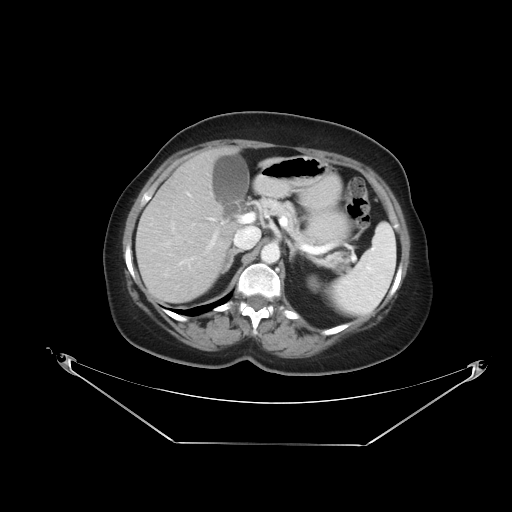 CT scan slice.

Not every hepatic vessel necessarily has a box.
8 hepatic vessel regions are bounded by {"x1": 187, "y1": 192, "x2": 189, "y2": 195}, {"x1": 221, "y1": 221, "x2": 223, "y2": 224}, {"x1": 191, "y1": 257, "x2": 194, "y2": 259}, {"x1": 172, "y1": 226, "x2": 174, "y2": 231}, {"x1": 207, "y1": 231, "x2": 217, "y2": 250}, {"x1": 179, "y1": 259, "x2": 190, "y2": 267}, {"x1": 207, "y1": 218, "x2": 215, "y2": 220}, {"x1": 236, "y1": 214, "x2": 259, "y2": 249}.